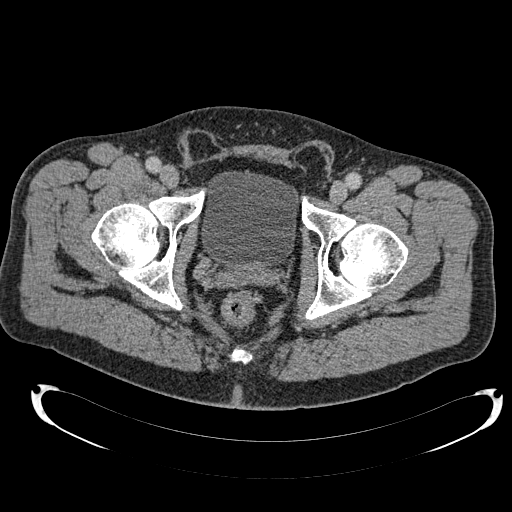
CT
The urinary bladder is bounded by <bbox>201, 170, 298, 270</bbox>.